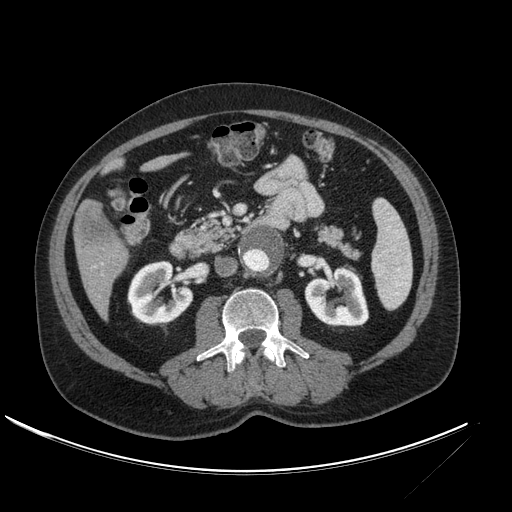
CT slice
Liver — (75, 238, 128, 319), (99, 158, 124, 176), (140, 153, 189, 171).
Kidney — (305, 269, 367, 325), (128, 262, 191, 322).
Focal liver lesion — (74, 199, 119, 253).